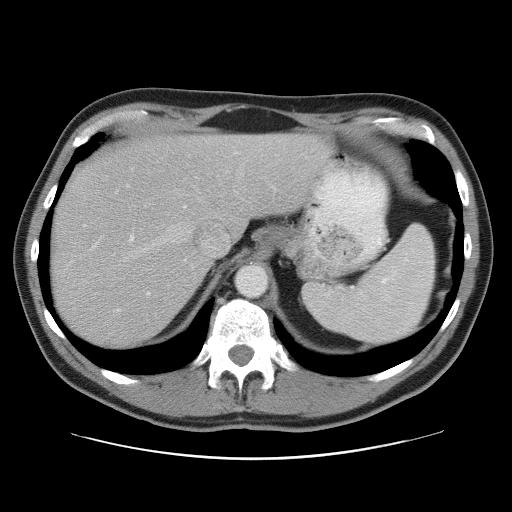
Liver. CT slice.

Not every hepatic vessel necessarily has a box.
hepatic vessel: bbox=[183, 205, 186, 209]; bbox=[146, 292, 148, 295]; bbox=[99, 237, 101, 239]; bbox=[235, 191, 237, 193]; bbox=[136, 225, 182, 253]; bbox=[186, 231, 189, 232]; bbox=[92, 243, 97, 247]; bbox=[176, 191, 181, 195]; bbox=[130, 236, 133, 241]; bbox=[237, 171, 243, 178]; bbox=[198, 197, 203, 201]; bbox=[83, 225, 85, 226]; bbox=[234, 152, 237, 153]